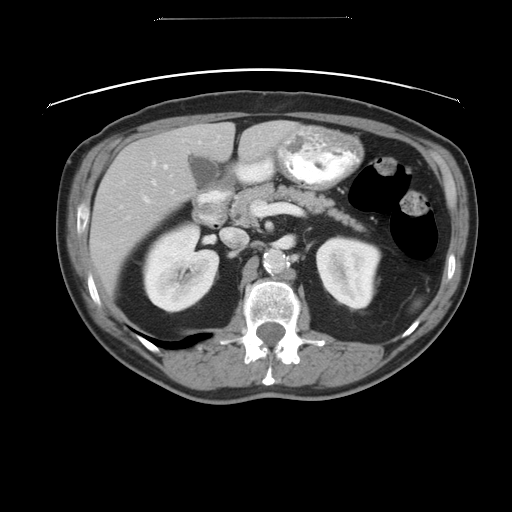

CT image

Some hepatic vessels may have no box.
<segmentation>
  <hepatic_vessel><box>164,164,167,168</box>, <box>126,216,129,218</box>, <box>121,205,122,207</box>, <box>153,180,155,183</box>, <box>153,160,155,165</box>, <box>172,190,174,192</box>, <box>144,196,149,201</box></hepatic_vessel>
</segmentation>